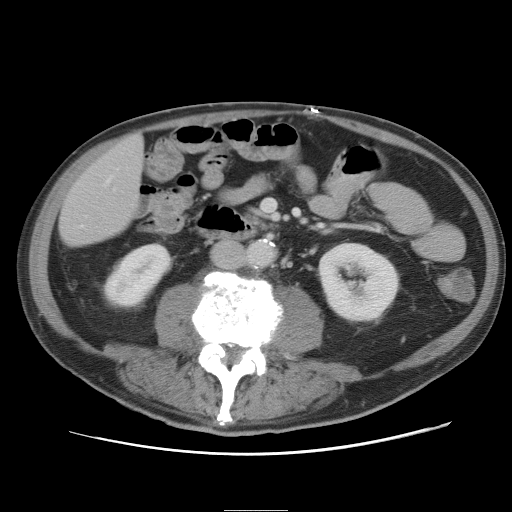 Abdomen; 512x512 px; CT scan slice
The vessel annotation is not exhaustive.
{"hepatic_vessel": ["(left=107, top=179, right=110, bottom=183)", "(left=135, top=135, right=139, bottom=139)"]}